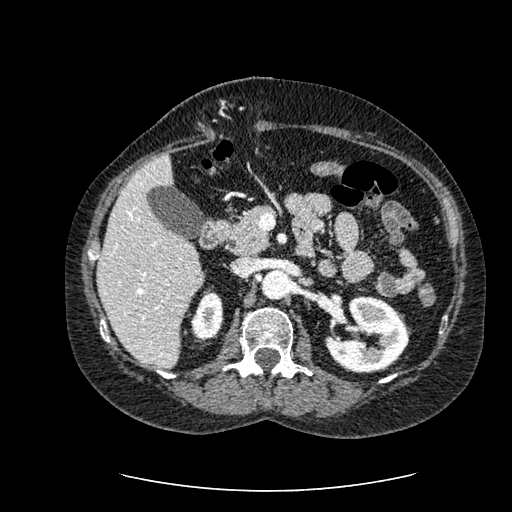

CT slice.
liver:
  - region(97, 156, 203, 367)
kidney:
  - region(324, 297, 408, 371)
  - region(192, 293, 221, 339)